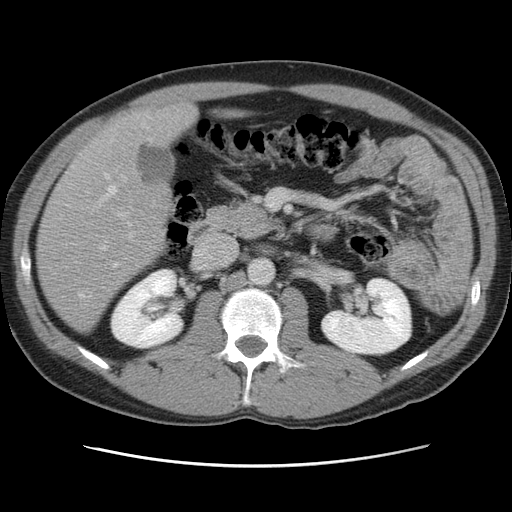
Image size 512x512. CT slice.
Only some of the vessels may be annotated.
Hepatic vessel — box(129, 232, 133, 236); box(153, 204, 154, 206); box(114, 263, 117, 267); box(102, 246, 106, 250); box(142, 123, 149, 128); box(109, 140, 113, 143); box(128, 223, 131, 226); box(119, 213, 127, 216); box(79, 294, 84, 297); box(105, 174, 109, 178); box(99, 186, 116, 205).